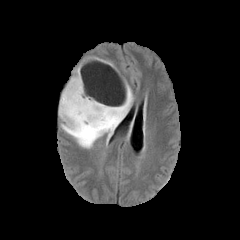
FLAIR MR.
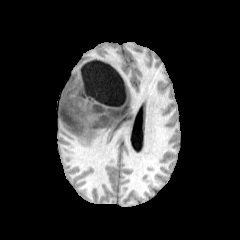
T1-weighted MR.
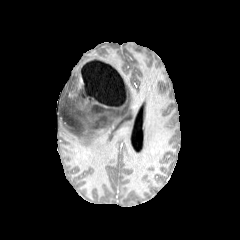
Same slice, post-contrast T1-weighted MR image.
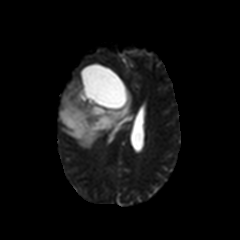
T2-weighted magnetic resonance.
3 non-enhancing tumor core regions appear at <bbox>84, 92, 121, 107</bbox>, <bbox>92, 106, 121, 127</bbox>, <bbox>61, 108, 82, 132</bbox>. The edema is at <bbox>58, 66, 133, 148</bbox>.